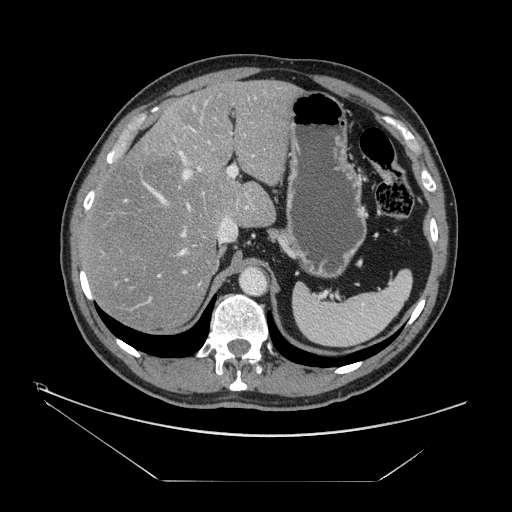

CT image

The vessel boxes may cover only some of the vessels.
Hepatic vessel — [227,166,236,176], [147,186,152,190], [183,170,190,178], [154,192,164,201], [187,206,189,208], [182,233,185,235], [180,250,185,253], [191,128,193,130], [198,168,200,170], [179,151,184,160].